Slice index 64. 512x512 px. CT image.

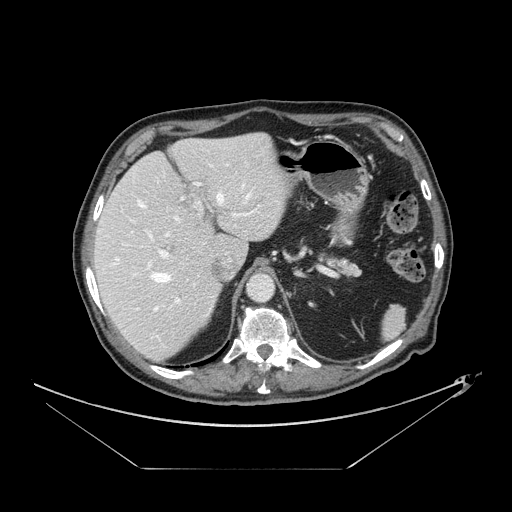
The pancreas is located at region(322, 255, 359, 277).